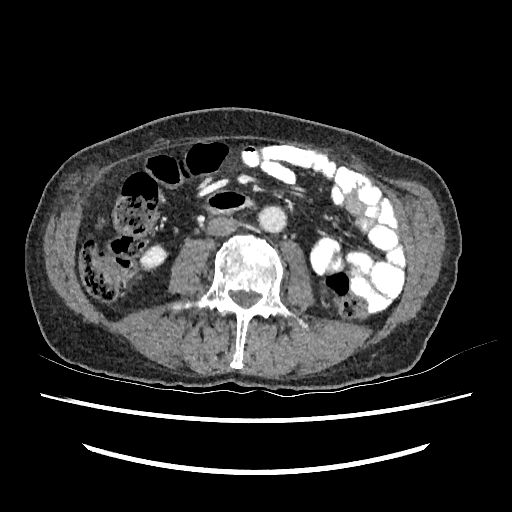
512x512 | CT image | Abdomen

The kidney is bounded by <box>139,246,165,267</box>.